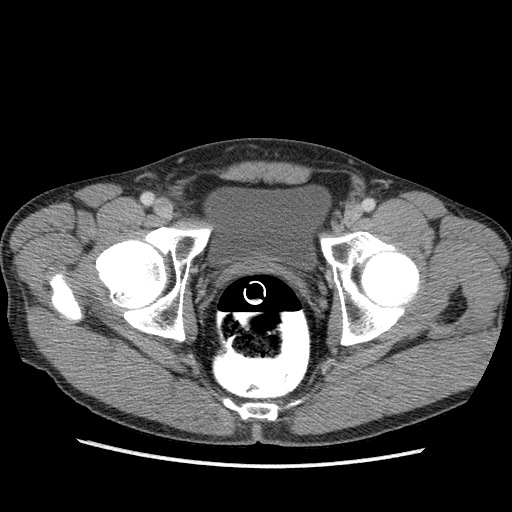 CT; Image size 512x512
Urinary bladder: region(204, 185, 330, 270).